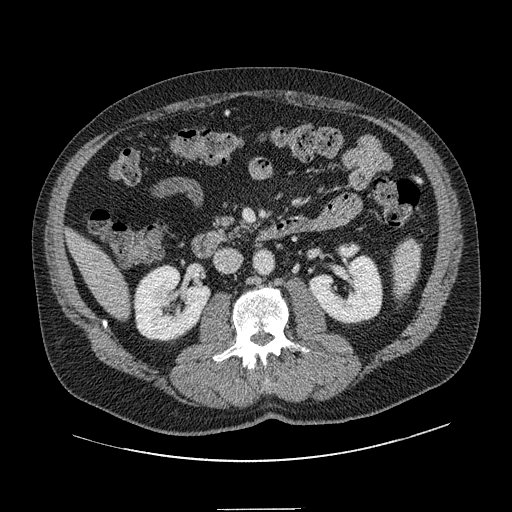 CT
The pancreas is located at (left=215, top=217, right=256, bottom=235).